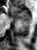 MR, Image size 37x50
Anterior hippocampus = bbox=[10, 6, 30, 22].